Slice 460/917; Computed tomography; Image width 429 mm
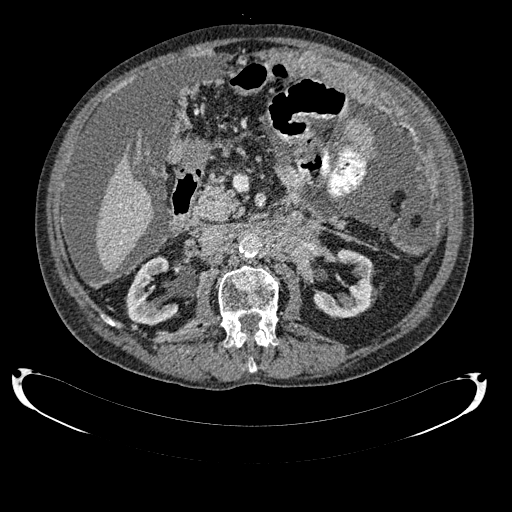
{"kidney": ["(left=314, top=250, right=372, bottom=317)", "(left=127, top=257, right=177, bottom=324)"], "liver": ["(left=96, top=153, right=153, bottom=271)"]}